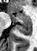
MR image. Image size 37x51. Hippocampus.

{"posterior_hippocampus": ["17, 23, 30, 35"], "anterior_hippocampus": ["8, 11, 30, 22"]}